CT scan slice; Image size 512x512; Abdomen; Slice 23/122 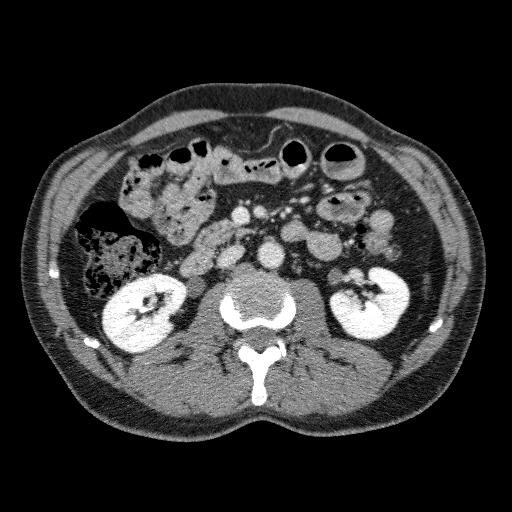 Segmented structures:
• kidney: (331, 268, 408, 338), (103, 274, 185, 352)